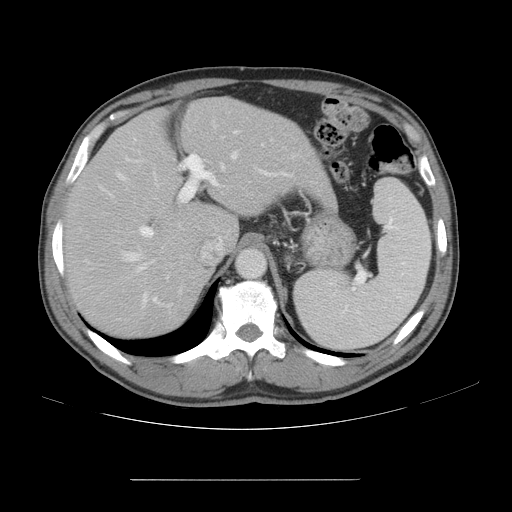

Computed tomography, Liver
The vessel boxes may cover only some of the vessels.
<segmentation partial="true">
  <hepatic_vessel shown="15" total="17">{"x1": 117, "y1": 173, "x2": 127, "y2": 180}, {"x1": 231, "y1": 152, "x2": 237, "y2": 158}, {"x1": 150, "y1": 260, "x2": 153, "y2": 263}, {"x1": 155, "y1": 184, "x2": 158, "y2": 186}, {"x1": 179, "y1": 196, "x2": 184, "y2": 202}, {"x1": 142, "y1": 293, "x2": 146, "y2": 303}, {"x1": 153, "y1": 297, "x2": 162, "y2": 304}, {"x1": 137, "y1": 263, "x2": 146, "y2": 271}, {"x1": 139, "y1": 226, "x2": 153, "y2": 236}, {"x1": 260, "y1": 170, "x2": 293, "y2": 176}, {"x1": 234, "y1": 130, "x2": 240, "y2": 133}, {"x1": 208, "y1": 172, "x2": 218, "y2": 185}, {"x1": 167, "y1": 273, "x2": 169, "y2": 278}, {"x1": 220, "y1": 163, "x2": 224, "y2": 169}, {"x1": 122, "y1": 250, "x2": 140, "y2": 260}</hepatic_vessel>
</segmentation>